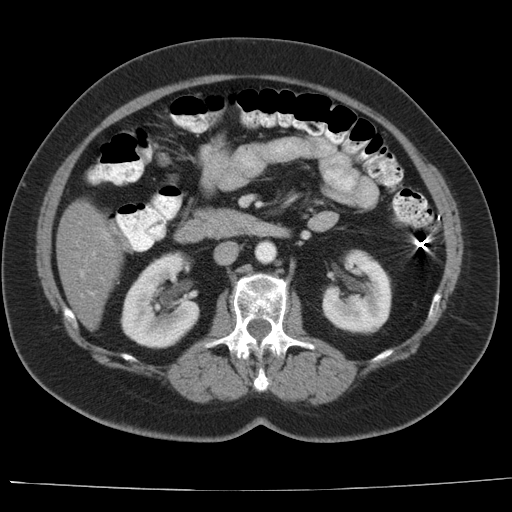 Liver, 512x512 px, CT image

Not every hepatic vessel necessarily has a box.
<segmentation>
  <hepatic_vessel>x1=80, y1=272, x2=82, y2=275</hepatic_vessel>
</segmentation>